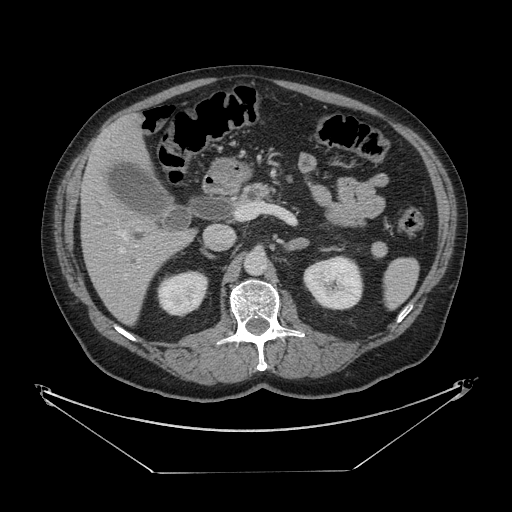
512x512; CT image
Segmented structures:
- pancreas: x1=241 y1=184 x2=269 y2=201